Image size 240x240. Head.
FLAIR MR image.
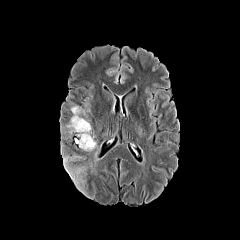
T1-weighted MR image.
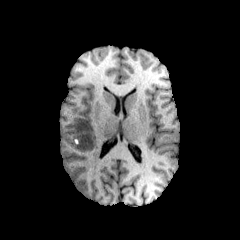
Post-contrast T1-weighted MR.
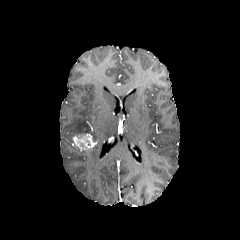
T2-weighted MR image.
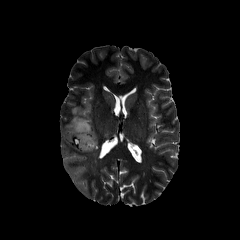
Enhancing tumor: bounding box x1=73 y1=133 x2=96 y2=151.
Edema: bounding box x1=85 y1=142 x2=105 y2=168, x1=67 y1=106 x2=91 y2=139, x1=62 y1=154 x2=85 y2=183.